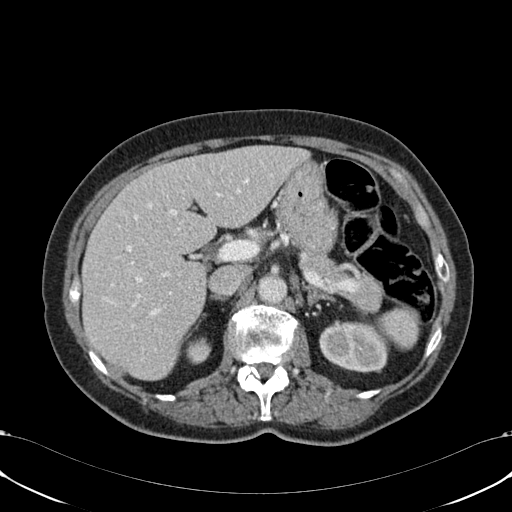 CT scan slice. 512x512 px.

Kidney = [185, 333, 210, 362], [320, 321, 386, 370].
Liver = [83, 145, 309, 380], [226, 263, 252, 274].